FLAIR MR.
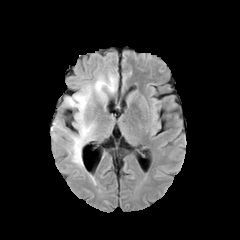
T1-weighted magnetic resonance.
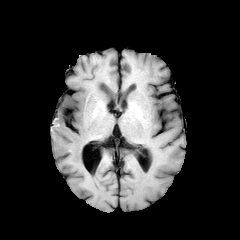
Post-contrast T1-weighted MR image.
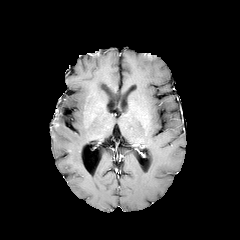
T2-weighted MRI.
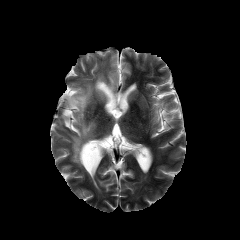
Head. 240x240.
- edema: x1=51, y1=122, x2=65, y2=132; x1=66, y1=72, x2=117, y2=167
- non-enhancing tumor core: x1=66, y1=96, x2=77, y2=108